Slice index 55, Image width 335 mm, Computed tomography, Image size 512x512 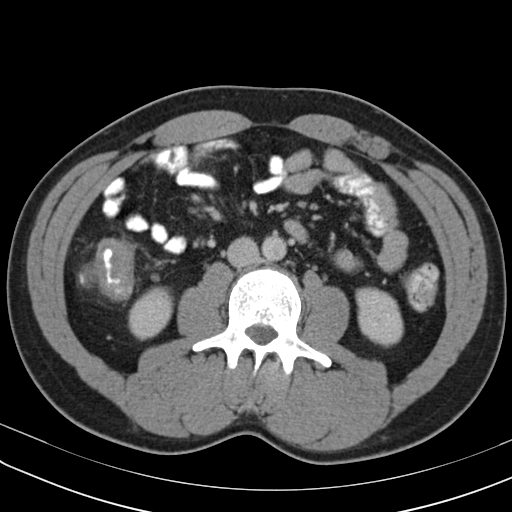 Colon tumor at x1=93 y1=238 x2=134 y2=299.